Image size 35x49. Slice 14/33. MR image.

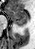 The anterior hippocampus is located at left=7, top=7, right=27, bottom=21. The posterior hippocampus is located at left=14, top=22, right=26, bottom=26.